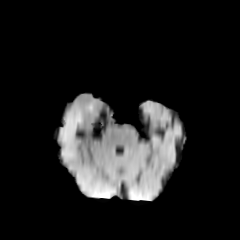
FLAIR MR.
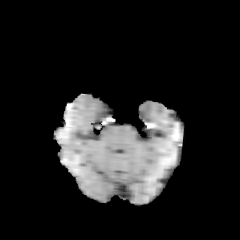
Same slice, T1-weighted MR image.
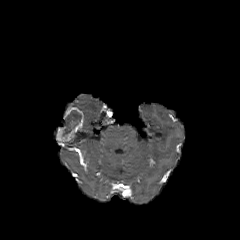
Post-contrast T1-weighted MR of the same slice.
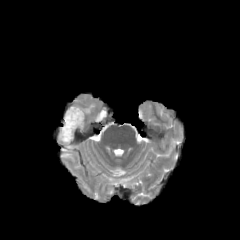
Same slice, T2-weighted MRI.
Image size 240x240. Brain.
Enhancing tumor: 56 107 84 142.
Non-enhancing tumor core: 61 110 82 136.